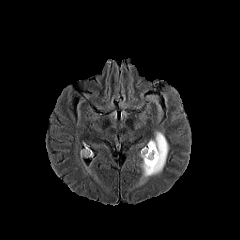
FLAIR magnetic resonance.
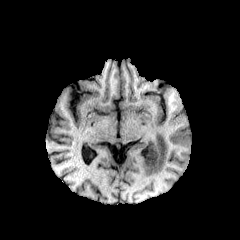
T1-weighted MR.
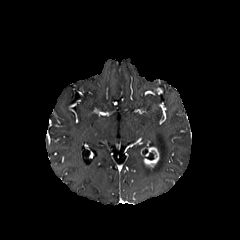
Same slice, post-contrast T1-weighted MR image.
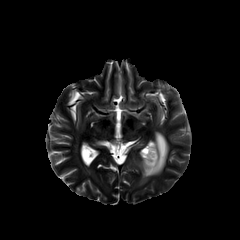
T2-weighted MRI.
The edema appears at <bbox>143, 132, 168, 177</bbox>. The non-enhancing tumor core is at <bbox>145, 150, 157, 160</bbox>. The enhancing tumor is bounded by <bbox>145, 147, 158, 164</bbox>.